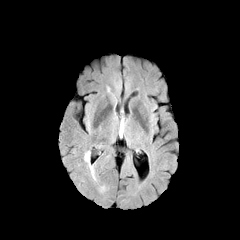
FLAIR magnetic resonance.
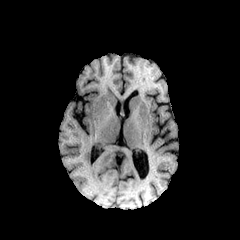
T1-weighted MR.
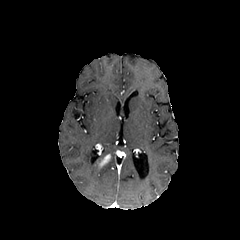
Post-contrast T1-weighted MRI.
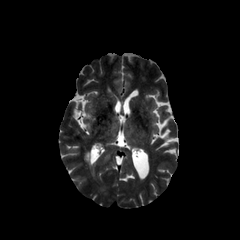
T2-weighted MRI.
Brain; 240x240
The edema lies within [83, 150, 97, 181]. The enhancing tumor is at [100, 154, 110, 167].